CT image | Slice 412/605 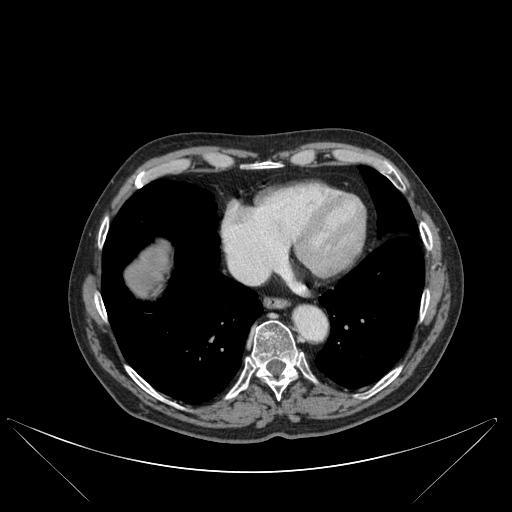 {
  "bone": [
    {"x1": 368, "y1": 367, "x2": 400, "y2": 396},
    {"x1": 226, "y1": 320, "x2": 314, "y2": 399},
    {"x1": 420, "y1": 291, "x2": 429, "y2": 319},
    {"x1": 94, "y1": 297, "x2": 106, "y2": 318},
    {"x1": 384, "y1": 166, "x2": 398, "y2": 181},
    {"x1": 420, "y1": 222, "x2": 432, "y2": 249},
    {"x1": 135, "y1": 172, "x2": 146, "y2": 187},
    {"x1": 98, "y1": 217, "x2": 108, "y2": 246},
    {"x1": 252, "y1": 163, "x2": 280, "y2": 168},
    {"x1": 125, "y1": 366, "x2": 163, "y2": 400}
  ],
  "lung": [
    {"x1": 101, "y1": 179, "x2": 262, "y2": 403},
    {"x1": 315, "y1": 165, "x2": 424, "y2": 388}
  ],
  "liver": [
    {"x1": 125, "y1": 244, "x2": 170, "y2": 297}
  ]
}